CT scan slice. Liver. Slice 593 of 685. Image width 358 mm.

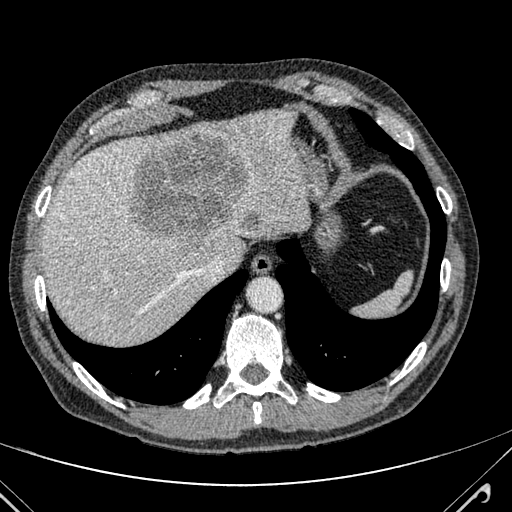

<segmentation>
  <liver>41,110,310,343</liver>
  <focal_liver_lesion>243,212,262,229; 131,132,248,248</focal_liver_lesion>
</segmentation>